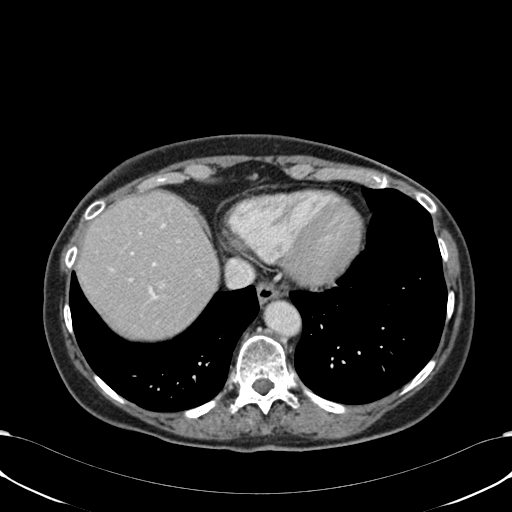 CT slice | Liver
liver:
  - rect(78, 192, 218, 339)